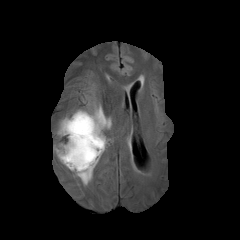
FLAIR MR.
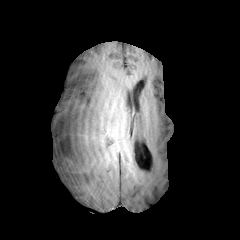
Same slice, T1-weighted MR image.
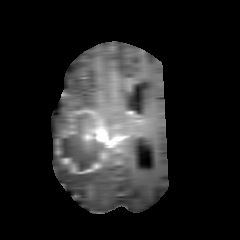
Post-contrast T1-weighted MR.
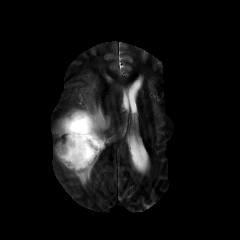
Same slice, T2-weighted magnetic resonance.
Image size 240x240
<segmentation>
  <enhancing_tumor>78,163,101,173; 73,110,112,160</enhancing_tumor>
  <non-enhancing_tumor_core>56,113,107,174</non-enhancing_tumor_core>
  <edema>71,173,92,185; 94,104,111,128; 54,97,92,136</edema>
</segmentation>